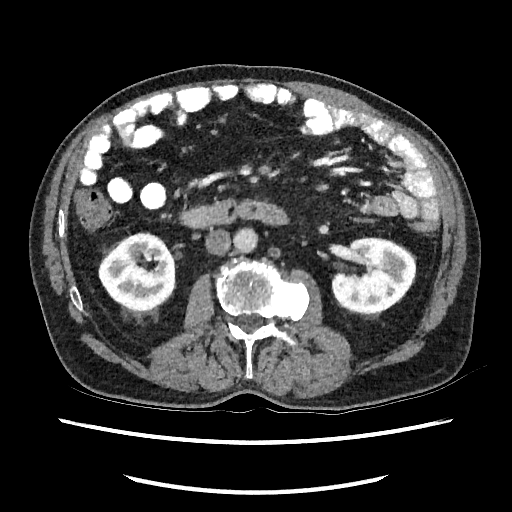
Image size 512x512. CT scan slice. • kidney: x1=332, y1=238, x2=415, y2=314; x1=99, y1=233, x2=175, y2=317